Slice index 40 | CT image

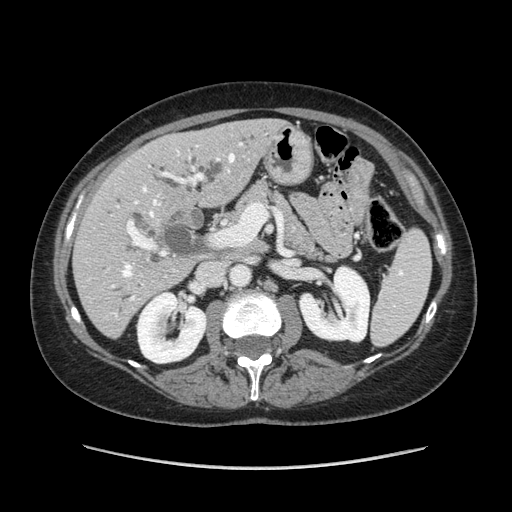
Pancreas: bounding box x1=233 y1=177 x2=338 y2=265.